FLAIR MRI.
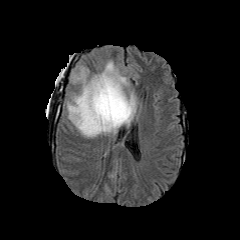
T1-weighted MR image.
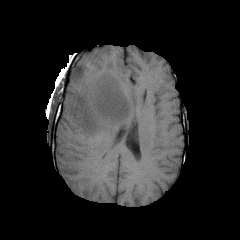
Post-contrast T1-weighted MR image.
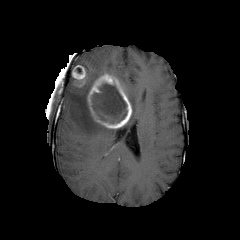
T2-weighted MRI.
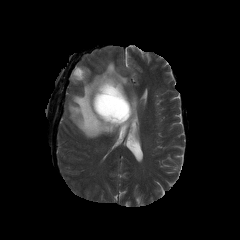
240x240
non-enhancing tumor core: <box>91,84,127,123</box> | edema: <box>67,60,129,138</box>, <box>126,89,138,127</box> | enhancing tumor: <box>71,65,86,86</box>, <box>87,73,132,128</box>